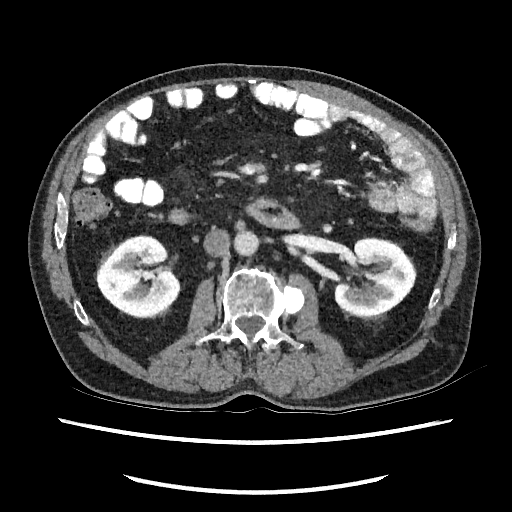
Abdomen, CT image
{"kidney": ["left=97, top=235, right=179, bottom=317", "left=335, top=238, right=415, bottom=318"]}